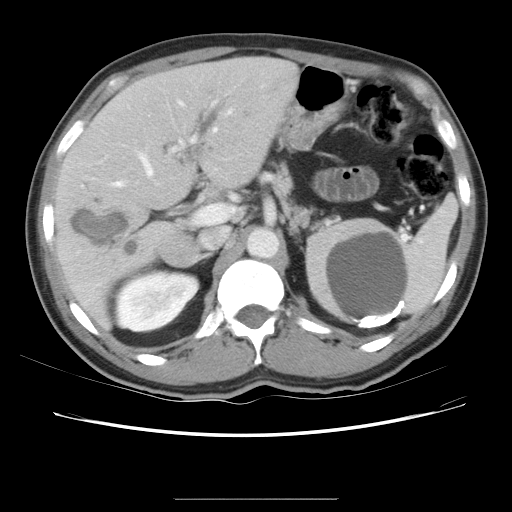
Abdomen, CT
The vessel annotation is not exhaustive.
The liver tumor lies within x1=64 y1=203 x2=144 y2=264. 10 hepatic vessel regions are located at x1=139 y1=152 x2=152 y2=175, x1=212 y1=101 x2=215 y2=104, x1=220 y1=109 x2=231 y2=114, x1=169 y1=139 x2=184 y2=151, x1=212 y1=127 x2=217 y2=131, x1=198 y1=206 x2=232 y2=222, x1=178 y1=100 x2=183 y2=105, x1=155 y1=181 x2=158 y2=184, x1=112 y1=180 x2=125 y2=186, x1=189 y1=136 x2=195 y2=141.